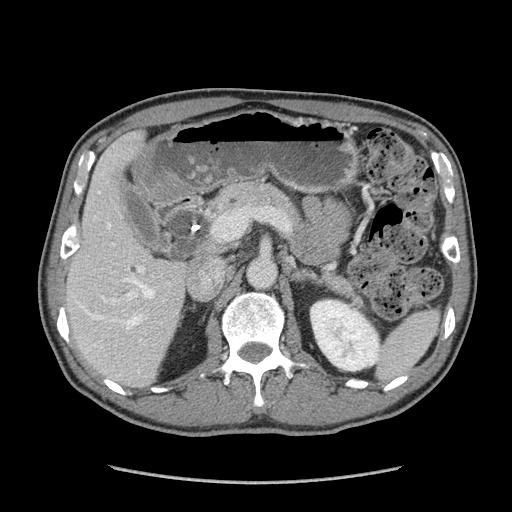

CT scan slice; Image size 512x512
2 pancreas regions appear at (left=160, top=181, right=302, bottom=261), (left=318, top=270, right=330, bottom=282). The pancreatic tumor lies within (left=172, top=211, right=212, bottom=253).